CT image
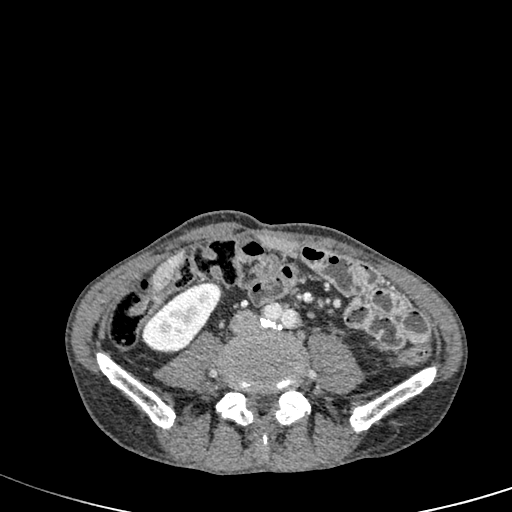 The kidney is located at <bbox>143, 283, 220, 350</bbox>. The liver lies within <bbox>152, 249, 184, 290</bbox>.